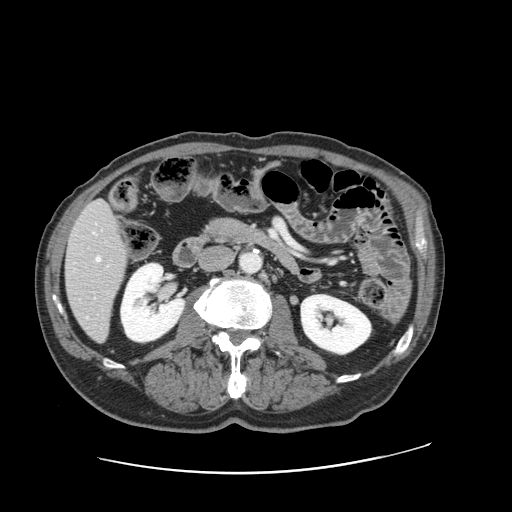 CT image; 512x512 px
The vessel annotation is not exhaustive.
2 hepatic vessel regions are bounded by (left=96, top=257, right=100, bottom=260), (left=93, top=232, right=94, bottom=233).